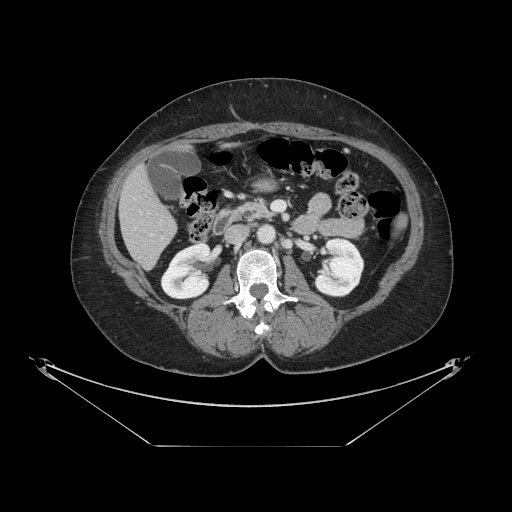
CT. pancreas:
  - (x1=241, y1=202, x2=270, y2=219)